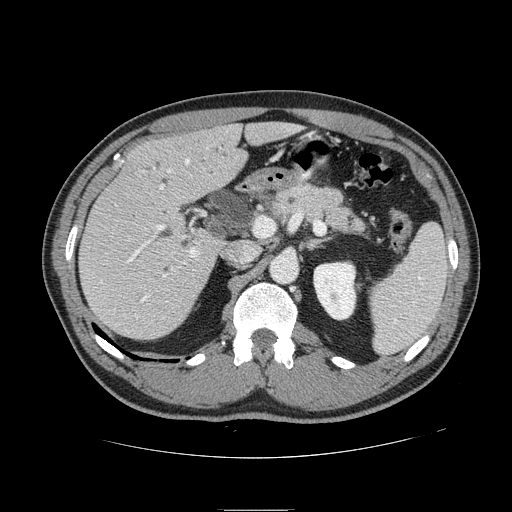

CT image

Pancreas: (x1=271, y1=185, x2=365, y2=232).